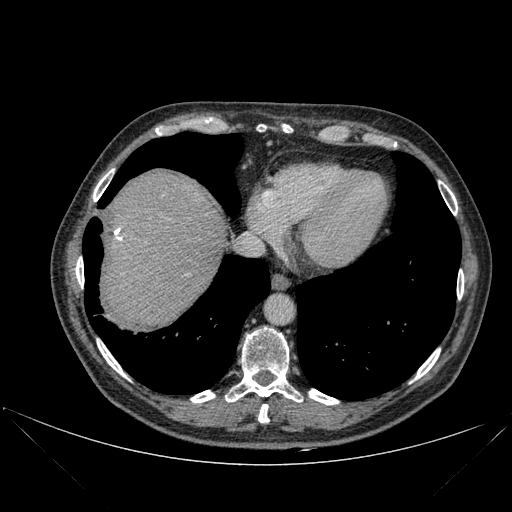
CT scan slice; 512x512 px
{
  "lung": [
    "box(83, 217, 270, 394)",
    "box(98, 132, 242, 215)",
    "box(296, 151, 461, 400)"
  ],
  "liver": [
    "box(100, 174, 226, 332)"
  ],
  "bone": [
    "box(309, 389, 338, 404)",
    "box(282, 124, 291, 132)",
    "box(415, 349, 440, 379)",
    "box(97, 340, 126, 377)",
    "box(226, 327, 301, 402)",
    "box(75, 257, 84, 287)",
    "box(457, 269, 463, 299)",
    "box(441, 183, 457, 215)",
    "box(93, 169, 112, 201)",
    "box(258, 404, 268, 422)",
    "box(190, 390, 214, 402)"
  ]
}